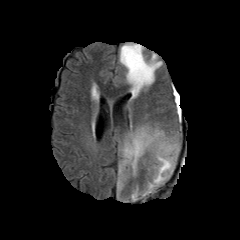
FLAIR MRI.
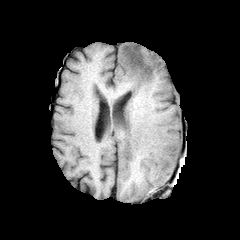
T1-weighted MR of the same slice.
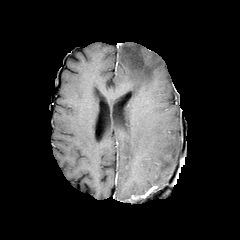
Post-contrast T1-weighted magnetic resonance.
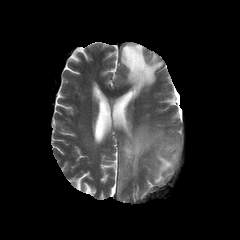
T2-weighted MRI.
Brain
The non-enhancing tumor core is located at l=125, t=46, r=151, b=77. 2 edema regions are bounded by l=119, t=43, r=162, b=97; l=121, t=130, r=179, b=188.